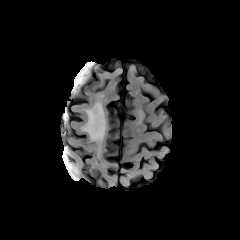
FLAIR MR image.
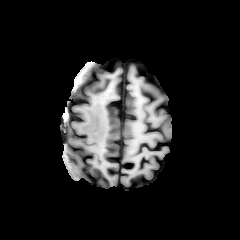
Same slice, T1-weighted MR.
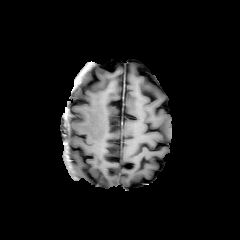
Same slice, post-contrast T1-weighted MRI.
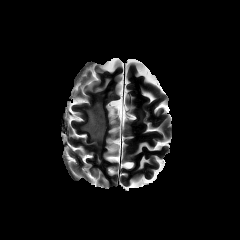
T2-weighted MR image.
Edema: bounding box (left=82, top=102, right=105, bottom=141), (left=70, top=162, right=79, bottom=175).